Liver. CT slice.

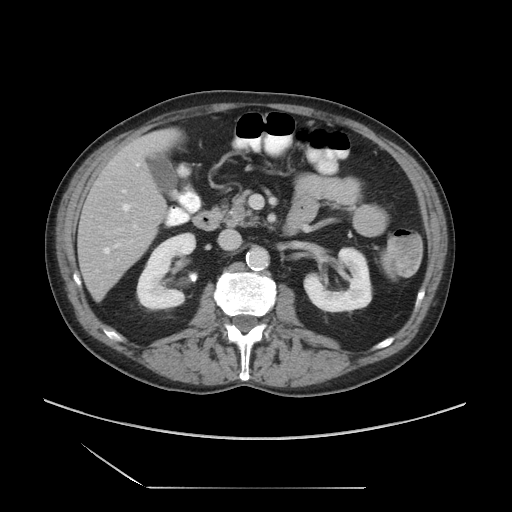
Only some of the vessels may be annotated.
Hepatic vessel at l=104, t=248, r=109, b=253; l=117, t=228, r=123, b=230; l=136, t=163, r=139, b=165; l=123, t=190, r=125, b=192; l=134, t=225, r=136, b=227; l=114, t=244, r=119, b=247; l=123, t=204, r=129, b=210.